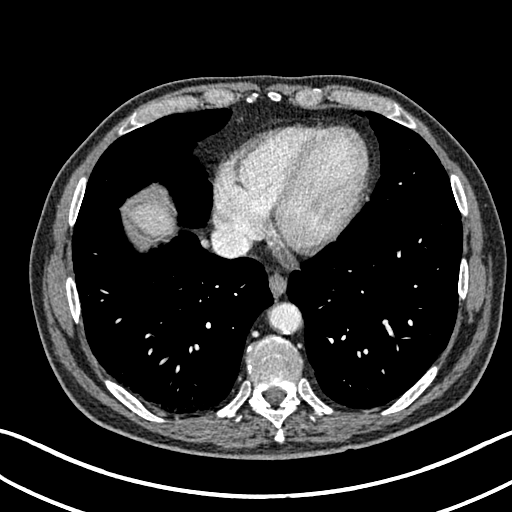 Abdomen, CT scan slice, 512x512 px

Liver — (129,204,170,235).